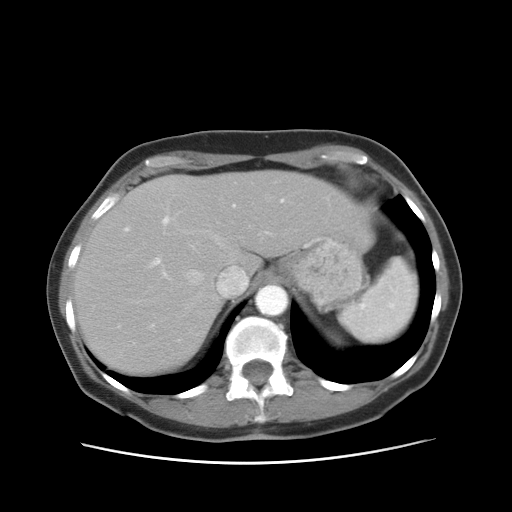

Abdomen | CT scan slice
Segmented structures:
* spleen: left=340, top=260, right=418, bottom=340